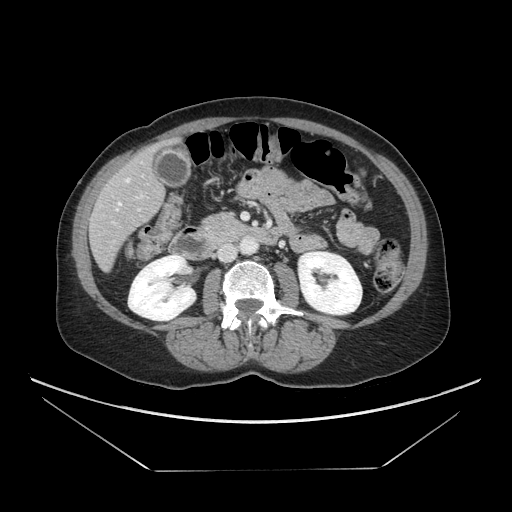

CT image
Pancreas: bounding box <bbox>202, 213, 262, 245</bbox>.